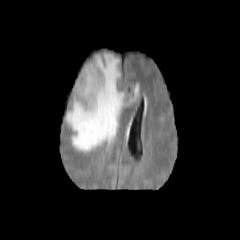
FLAIR magnetic resonance.
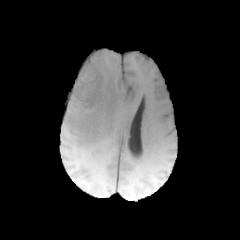
T1-weighted MRI of the same slice.
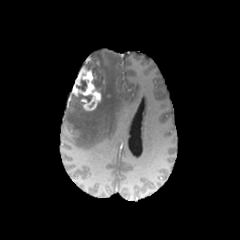
Post-contrast T1-weighted MR.
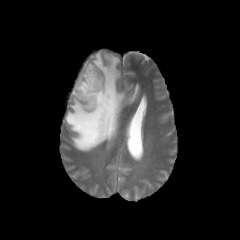
T2-weighted MRI of the same slice.
The enhancing tumor is at rect(71, 65, 101, 110). The edema lies within rect(64, 51, 139, 152). 3 non-enhancing tumor core regions are bounded by rect(82, 57, 107, 106); rect(74, 94, 92, 105); rect(77, 79, 86, 90).